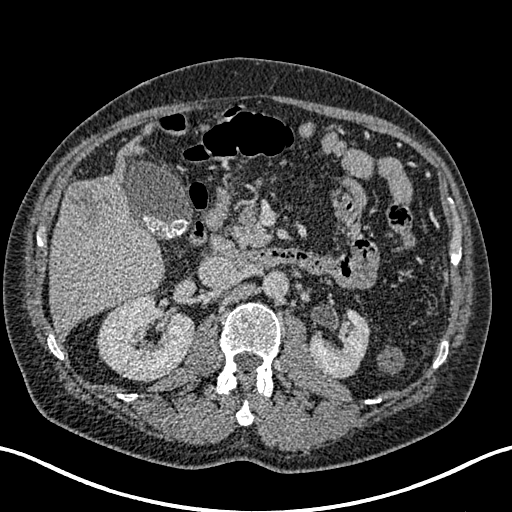 512x512 px; Liver; Computed tomography

Annotated regions:
- focal liver lesion: 65 181 111 222
- liver: 49 123 164 336
- kidney: 310 311 368 377, 98 296 193 379